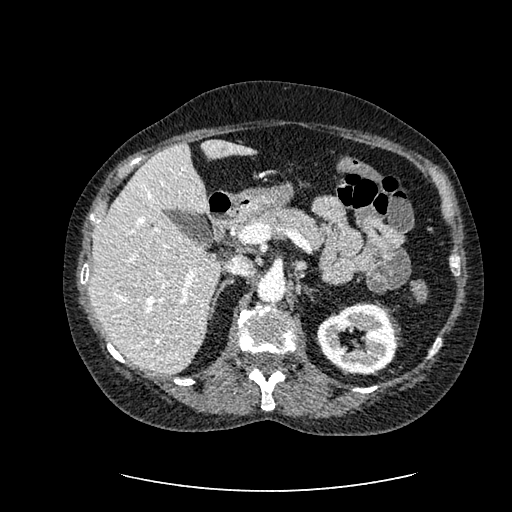
Image size 512x512. CT. The kidney is bounded by 318 304 396 373. 2 liver regions are bounded by 91 143 219 374, 201 141 255 161.